Head.
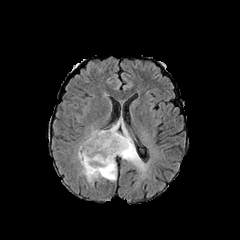
FLAIR MR image.
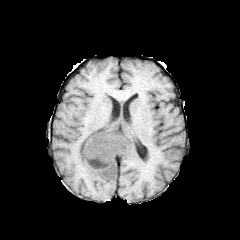
T1-weighted magnetic resonance.
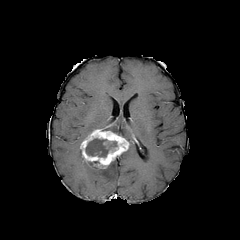
Post-contrast T1-weighted MR image.
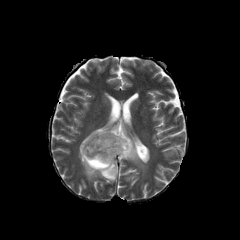
Same slice, T2-weighted MR.
{"enhancing_tumor": ["[80, 129, 131, 168]"], "non-enhancing_tumor_core": ["[86, 139, 108, 156]"], "edema": ["[78, 146, 117, 185]", "[104, 116, 146, 171]"]}